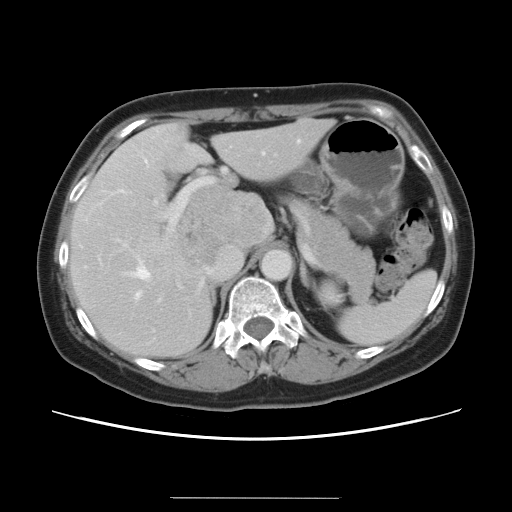 CT slice | Abdomen
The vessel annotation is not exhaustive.
Liver tumor at l=174, t=186, r=266, b=268.
Hepatic vessel at l=97, t=256, r=100, b=262; l=206, t=269, r=210, b=273; l=117, t=240, r=120, b=241; l=80, t=245, r=81, b=247; l=262, t=153, r=263, b=154; l=135, t=293, r=140, b=298; l=153, t=200, r=156, b=204; l=163, t=178, r=213, b=231; l=130, t=261, r=148, b=279; l=122, t=242, r=126, b=247; l=145, t=160, r=147, b=167; l=119, t=190, r=124, b=192; l=297, t=140, r=299, b=142; l=200, t=280, r=202, b=286.